Slice 67 of 155. Brain.
FLAIR MR.
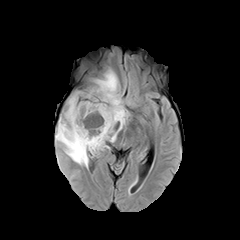
T1-weighted MR.
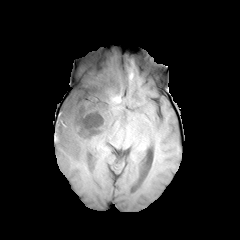
Post-contrast T1-weighted magnetic resonance.
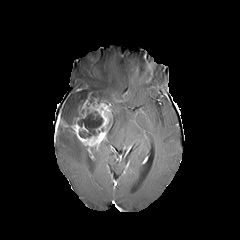
T2-weighted MR.
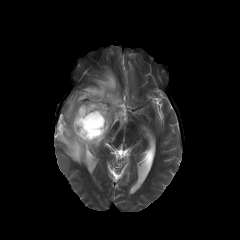
<segmentation>
  <edema>rect(60, 90, 87, 125); rect(56, 126, 91, 168); rect(90, 69, 128, 156)</edema>
  <enhancing_tumor>rect(55, 117, 62, 135); rect(70, 100, 111, 149)</enhancing_tumor>
  <non-enhancing_tumor_core>rect(78, 112, 102, 138); rect(78, 88, 98, 109)</non-enhancing_tumor_core>
</segmentation>